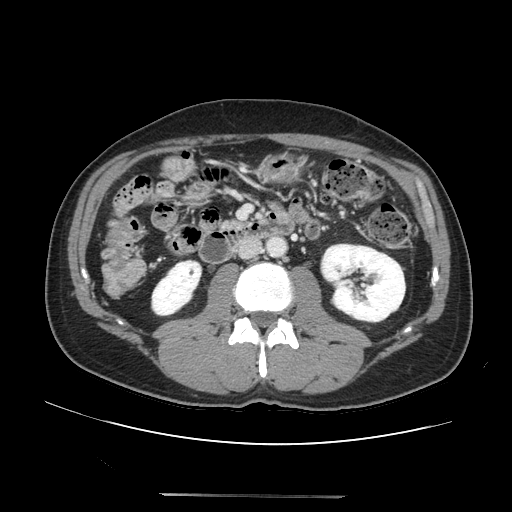
CT image
Pancreas = region(216, 219, 244, 232).